Liver; Image size 512x512; CT scan slice; Field of view 358x358 mm

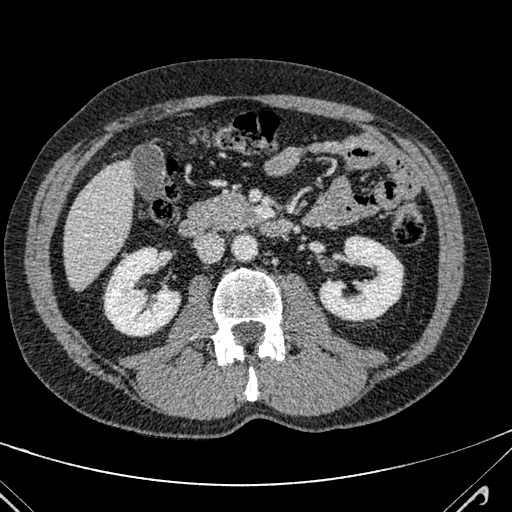
Annotated regions:
- liver: 64, 160, 133, 290